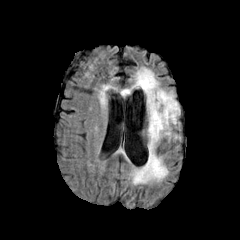
FLAIR MR image.
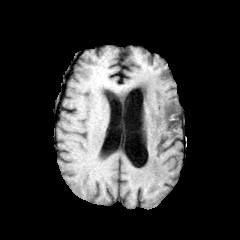
T1-weighted MR of the same slice.
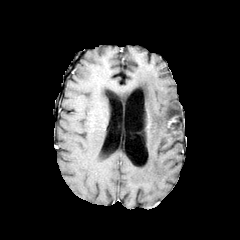
Same slice, post-contrast T1-weighted MR image.
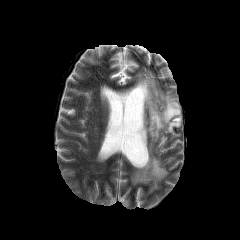
Same slice, T2-weighted MRI.
Head | 240x240 px
edema: 99 85 110 105, 120 67 180 184